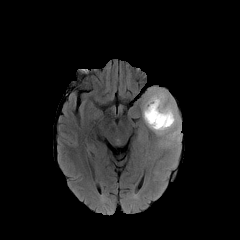
FLAIR MR.
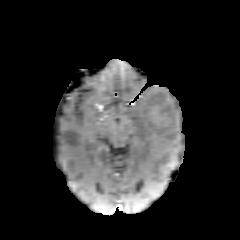
T1-weighted MRI.
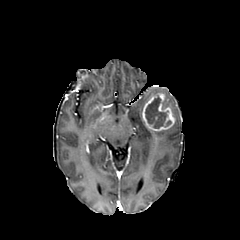
Post-contrast T1-weighted MRI of the same slice.
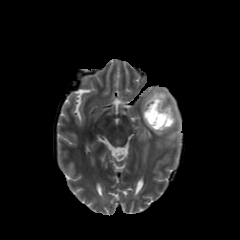
T2-weighted MRI.
Head
Edema — (140, 86, 182, 165).
Non-enhancing tumor core — (145, 97, 167, 128), (163, 97, 170, 108).
Enhancing tumor — (142, 93, 175, 131).